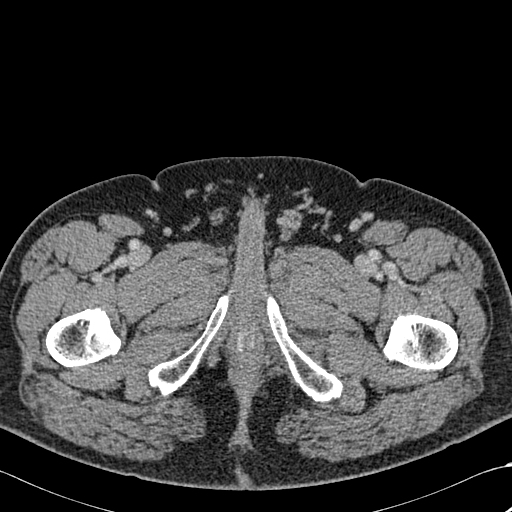
Computed tomography
4 bone regions appear at <bbox>267, 297, 342, 401</bbox>, <bbox>384, 314, 457, 370</bbox>, <bbox>148, 296, 228, 394</bbox>, <bbox>46, 308, 120, 366</bbox>.